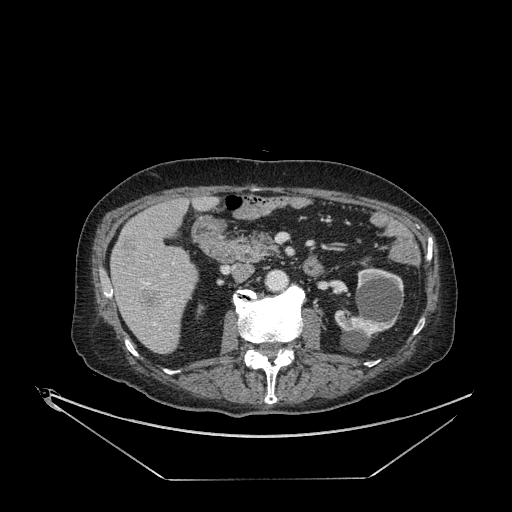
CT slice; Abdomen
Focal liver lesion: <box>121,237,136,256</box>, <box>139,289,160,313</box>.
Kidney: <box>321,280,347,293</box>, <box>335,310,394,336</box>, <box>358,269,403,291</box>.
Liver: <box>111,198,197,353</box>, <box>193,196,218,210</box>.